Abdomen, CT
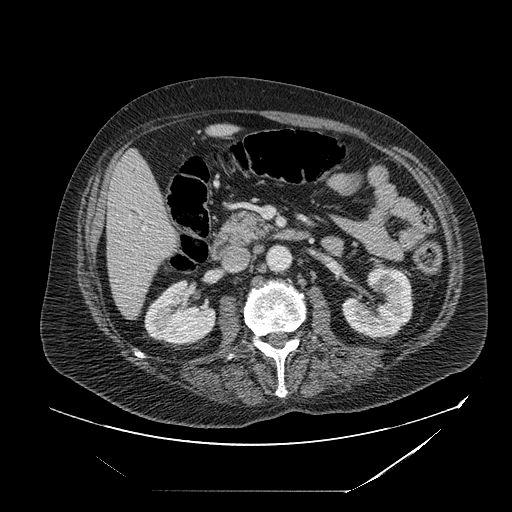 The pancreas is bounded by [223, 212, 270, 243]. The pancreatic tumor is located at [246, 233, 255, 241].